Slice index 19, 512x512 px, CT

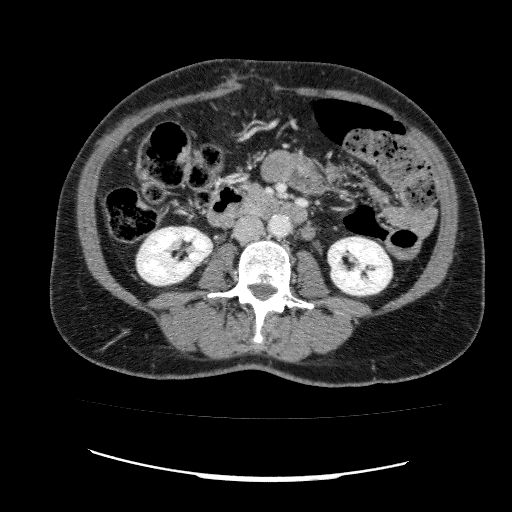

2 kidney regions appear at x1=137 y1=227 x2=211 y2=284, x1=328 y1=237 x2=391 y2=294.